CT image.

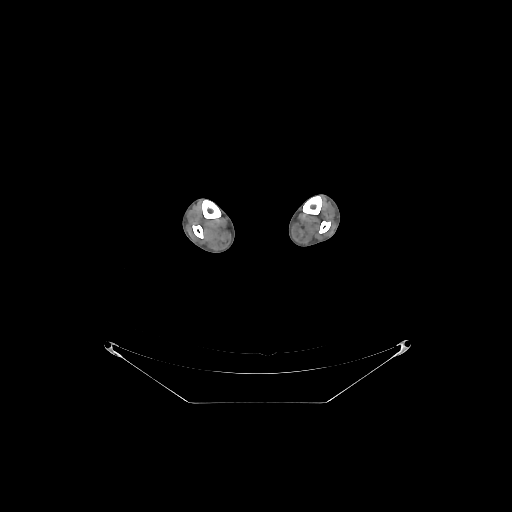 <segmentation>
  <bone>[x1=319, y1=221, x2=330, y2=233], [x1=303, y1=196, x2=322, y2=214], [x1=202, y1=200, x2=220, y2=219], [x1=192, y1=225, x2=203, y2=238]</bone>
</segmentation>